Head | 240x240 px | Field of view 240 mm wide, 1.00 mm slice spacing
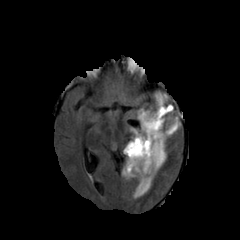
FLAIR MR image.
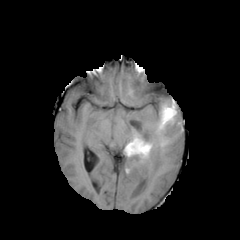
T1-weighted MR image of the same slice.
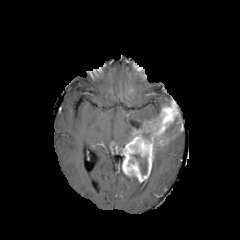
Post-contrast T1-weighted MR image.
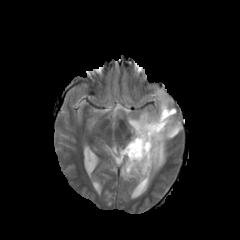
Same slice, T2-weighted magnetic resonance.
Enhancing tumor = bbox(123, 105, 177, 181).
Edema = bbox(137, 92, 167, 129); bbox(132, 122, 178, 197).
Non-enhancing tumor core = bbox(132, 107, 161, 140); bbox(132, 154, 147, 174); bbox(152, 122, 175, 167).